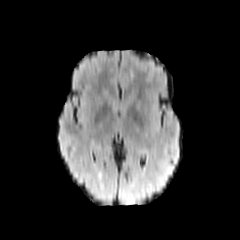
FLAIR MR image.
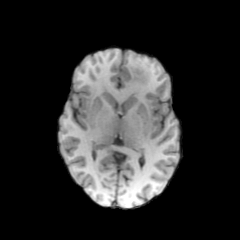
T1-weighted magnetic resonance of the same slice.
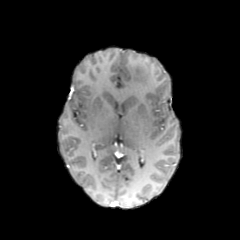
Post-contrast T1-weighted MR image of the same slice.
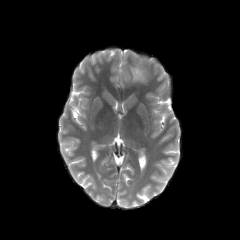
Same slice, T2-weighted MRI.
Head
The edema is at left=131, top=66, right=148, bottom=83.